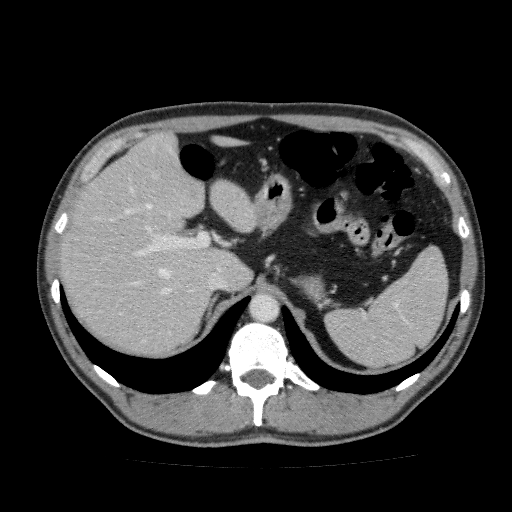 CT slice.

Liver: bounding box (left=59, top=131, right=253, bottom=356), (left=209, top=179, right=258, bottom=231), (left=210, top=135, right=246, bottom=146).